512x512, CT, Abdomen

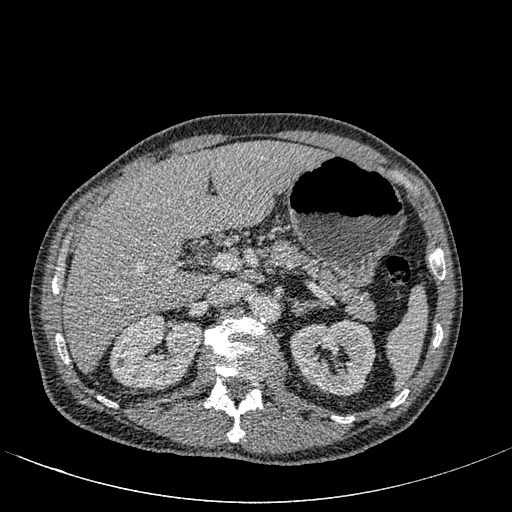
liver: [63, 142, 327, 373] | kidney: [290, 320, 374, 395], [110, 314, 201, 389]